Field of view 240x240 mm
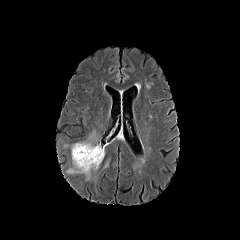
FLAIR MRI.
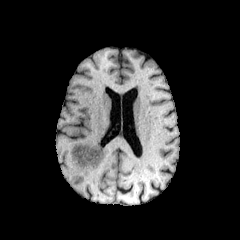
T1-weighted MR image of the same slice.
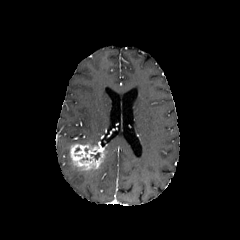
Post-contrast T1-weighted MR of the same slice.
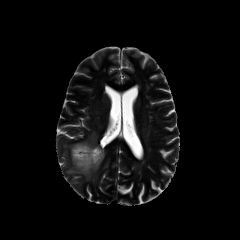
T2-weighted MRI.
The enhancing tumor is located at (x1=70, y1=142, x2=106, y2=171). 2 edema regions are bounded by (x1=66, y1=163, x2=97, y2=180), (x1=79, y1=131, x2=97, y2=145).